Brain | 240x240 px
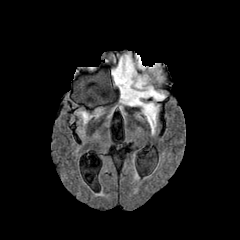
FLAIR MRI.
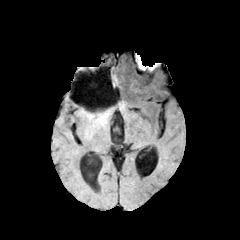
Same slice, T1-weighted MR image.
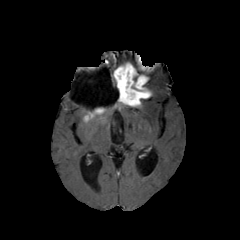
Post-contrast T1-weighted MR image.
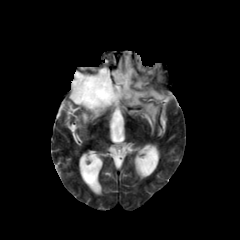
Same slice, T2-weighted magnetic resonance.
Non-enhancing tumor core: bbox=[90, 107, 104, 117].
Enhancing tumor: bbox=[113, 62, 151, 105].
Edema: bbox=[141, 100, 159, 131]; bbox=[118, 53, 144, 70]; bbox=[146, 84, 166, 101].